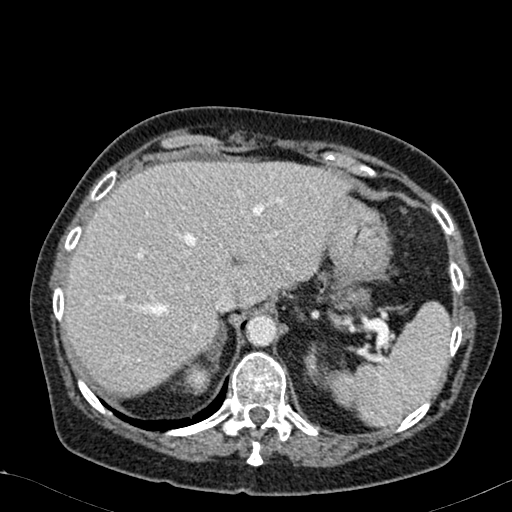 512x512 px. Computed tomography.
The liver is at x1=66, y1=162, x2=348, y2=394. 3 kidney regions are located at x1=187, y1=366, x2=203, y2=385; x1=307, y1=354, x2=316, y2=373; x1=327, y1=373, x2=349, y2=390.